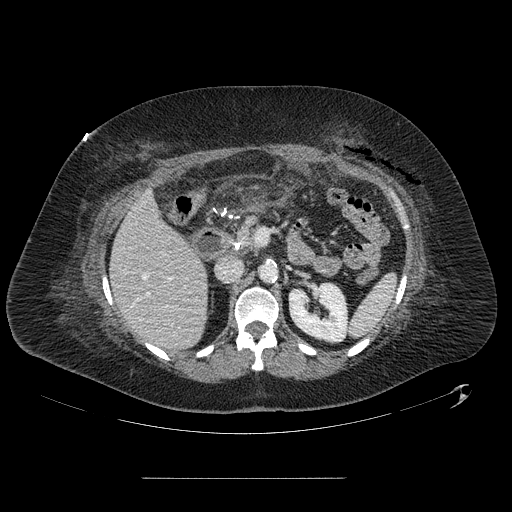
Abdomen, CT scan slice
Pancreas: bounding box 228,217,256,254.